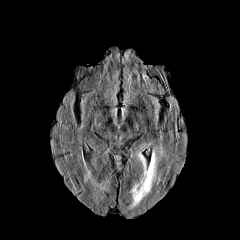
FLAIR magnetic resonance.
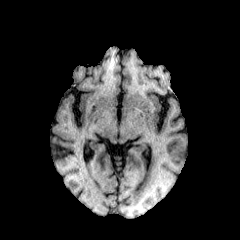
T1-weighted MRI.
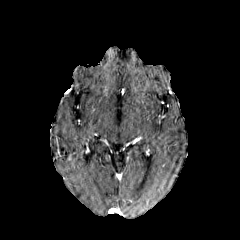
Post-contrast T1-weighted MR image.
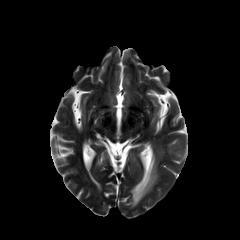
T2-weighted magnetic resonance.
Brain. Image size 240x240.
Annotated regions:
* edema: [x1=126, y1=151, x2=156, y2=211]